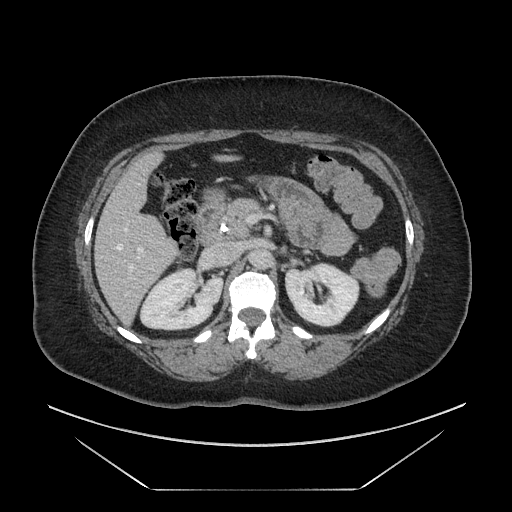
CT scan slice
Pancreas = x1=226 y1=199 x2=258 y2=236.